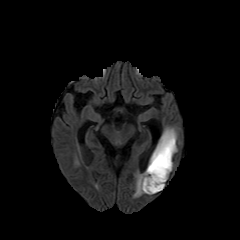
FLAIR MRI.
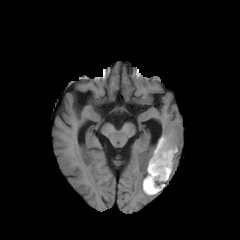
T1-weighted MR image.
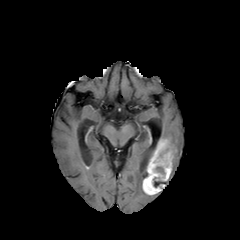
Post-contrast T1-weighted MRI.
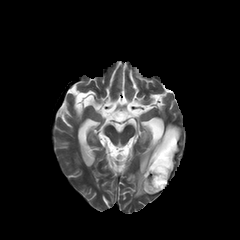
T2-weighted MR image of the same slice.
edema: [161, 126, 179, 170], [133, 166, 147, 196] | non-enhancing tumor core: [153, 177, 166, 190], [165, 131, 175, 157] | enhancing tumor: [143, 138, 172, 193]